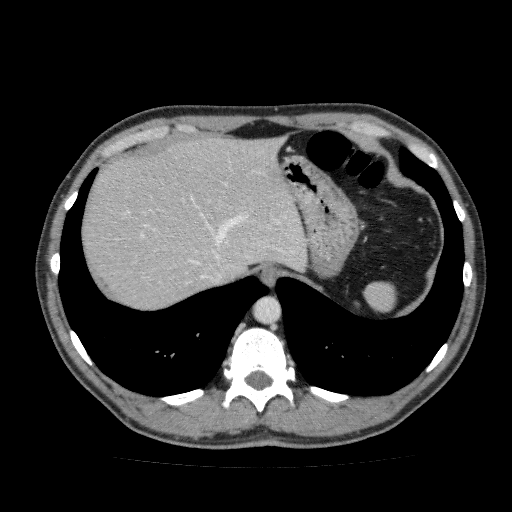
Abdomen; CT scan slice

liver: region(82, 134, 309, 311)